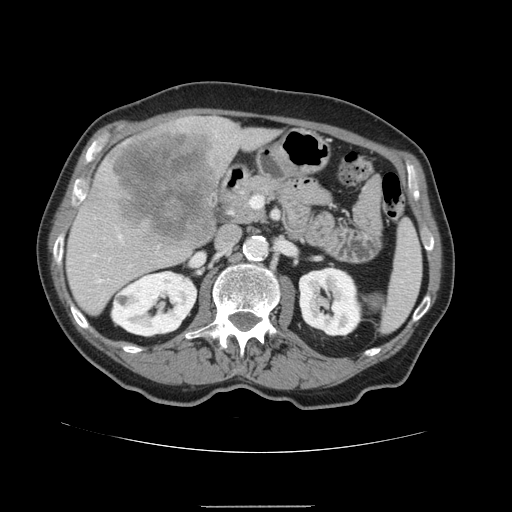
CT scan slice
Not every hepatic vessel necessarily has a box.
hepatic_vessel:
  - box=[251, 197, 255, 206]
  - box=[119, 235, 121, 237]
liver_tumor:
  - box=[112, 125, 219, 246]